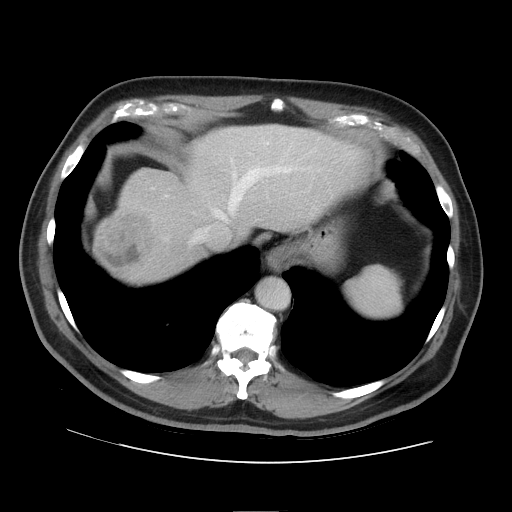
Computed tomography | Liver

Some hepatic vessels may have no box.
{"liver_tumor": ["rect(95, 208, 158, 270)"], "hepatic_vessel": ["rect(211, 208, 228, 222)", "rect(189, 230, 199, 242)", "rect(230, 166, 292, 210)", "rect(266, 143, 268, 144)"]}